Image size 512x512 | CT

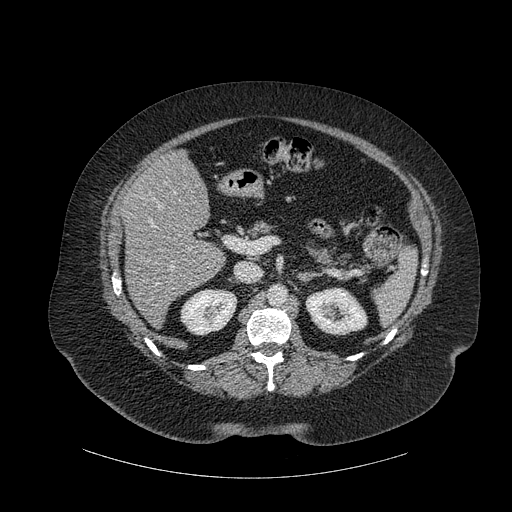

Liver = l=122, t=149, r=225, b=328.
Kidney = l=306, t=288, r=366, b=334; l=181, t=290, r=236, b=334.
Bone = l=384, t=329, r=396, b=343; l=145, t=338, r=159, b=355; l=347, t=353, r=362, b=360; l=247, t=308, r=290, b=345; l=112, t=277, r=120, b=294; l=251, t=352, r=283, b=390; l=188, t=365, r=205, b=370.